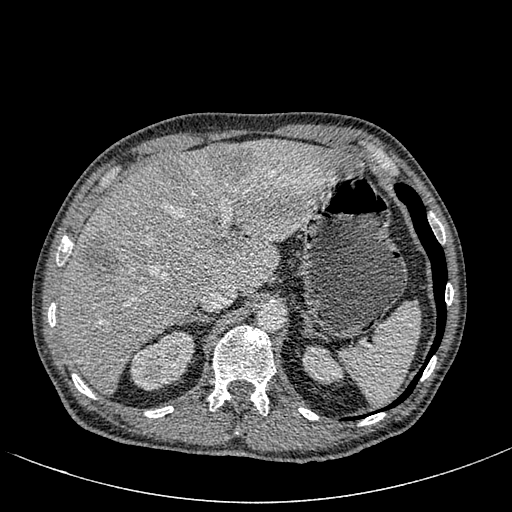
CT image
focal liver lesion: bbox(81, 231, 119, 280); bbox(159, 155, 182, 183); bbox(209, 144, 251, 178); bbox(214, 233, 238, 253) | liver: bbox(59, 140, 361, 395) | kidney: bbox(302, 346, 342, 383); bbox(131, 332, 193, 389)